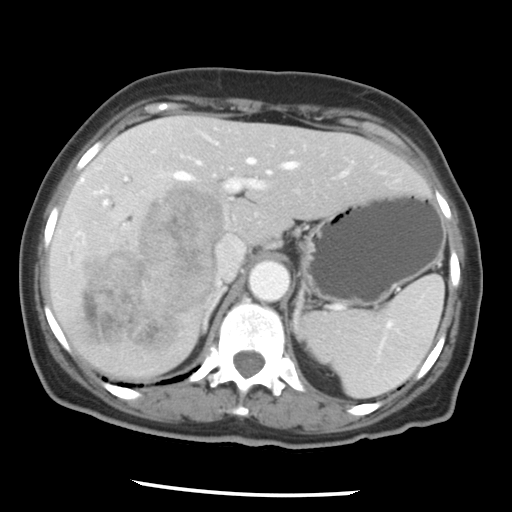 CT slice, Abdomen
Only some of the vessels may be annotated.
hepatic vessel: (160,170,193,179), (267,171,270,173), (81,177,84,182), (285,162,296,169), (93,186,107,193), (224,178,261,189), (218,236,243,276), (247,157,255,164) | liver tumor: (77,180,226,355)